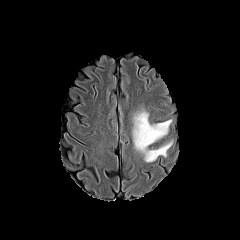
FLAIR MRI.
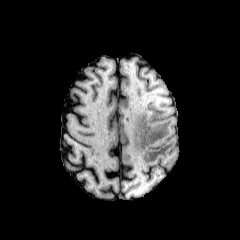
T1-weighted MR.
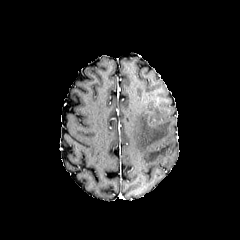
Same slice, post-contrast T1-weighted MR image.
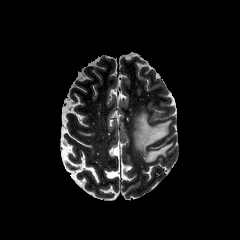
T2-weighted MR of the same slice.
Brain. 240x240 px.
edema: left=133, top=111, right=172, bottom=162